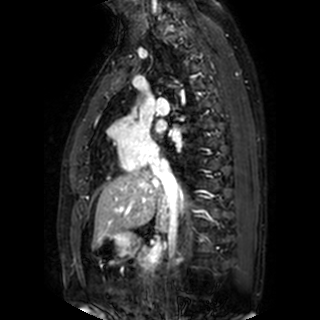 MR, Image size 320x320, Cardiac
{
  "left_atrium": [
    "<box>171,132,181,142</box>",
    "<box>155,120,166,133</box>"
  ]
}